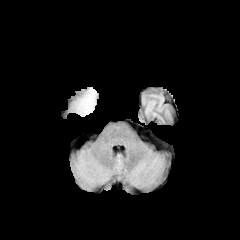
FLAIR MR image.
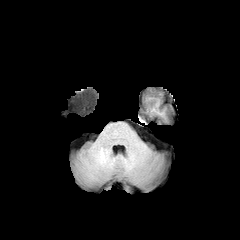
T1-weighted MR of the same slice.
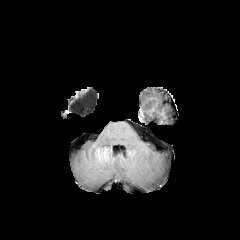
Same slice, post-contrast T1-weighted MR.
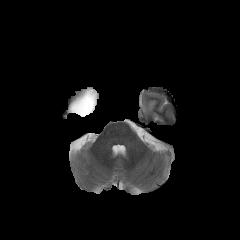
T2-weighted magnetic resonance.
240x240
Non-enhancing tumor core = [71,89,96,115].